Image size 512x512, Slice index 23, Liver, Computed tomography

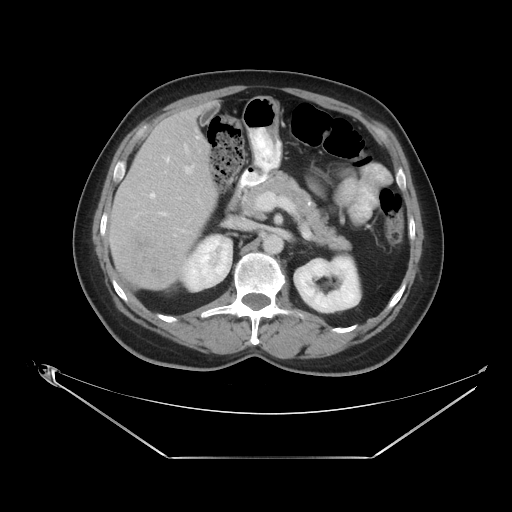
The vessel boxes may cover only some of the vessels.
hepatic vessel: 183,163,194,173 | liver tumor: 118,227,181,288